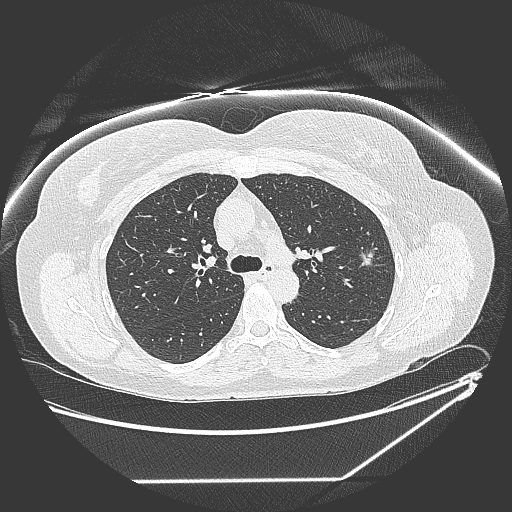 Computed tomography

lung_tumor:
  - (357,249,374,266)